Head.
FLAIR magnetic resonance.
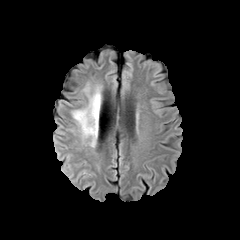
T1-weighted MRI.
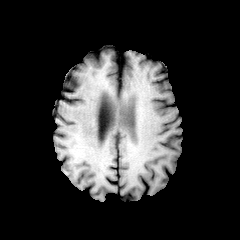
Post-contrast T1-weighted MRI.
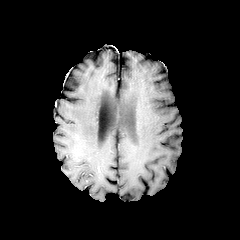
T2-weighted MR.
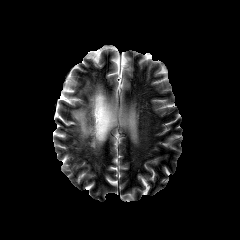
The edema lies within left=71, top=82, right=102, bottom=147.